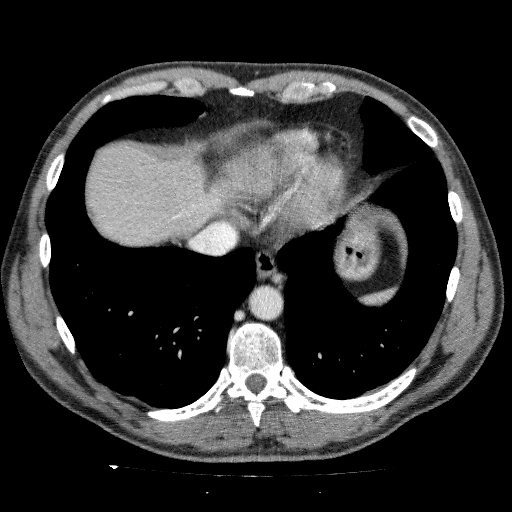 CT scan slice, Abdomen, 512x512
Liver: bounding box 86,143,276,245.